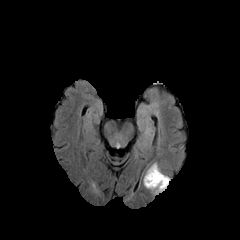
FLAIR MRI.
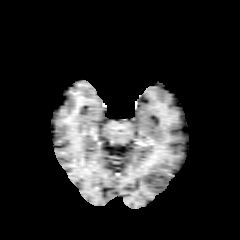
T1-weighted magnetic resonance.
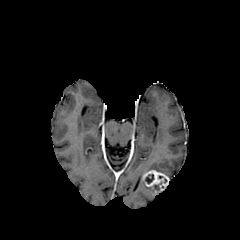
Post-contrast T1-weighted MR.
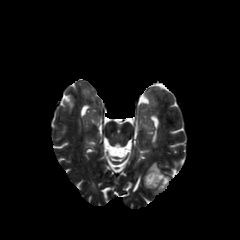
T2-weighted MR.
240x240; Brain
Non-enhancing tumor core = 145:174:153:183.
Enhancing tumor = 142:170:169:191.
Edema = 148:162:161:172, 142:181:162:195.